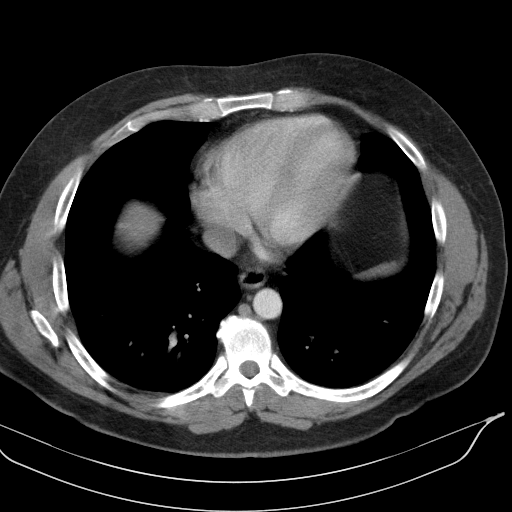
CT image.
spleen: <bbox>365, 264, 397, 277</bbox>